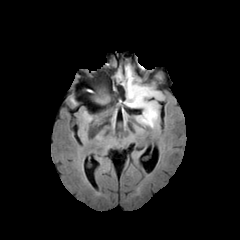
FLAIR MRI.
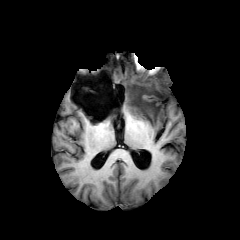
Same slice, T1-weighted MRI.
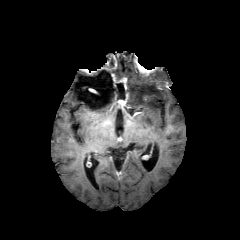
Post-contrast T1-weighted MRI.
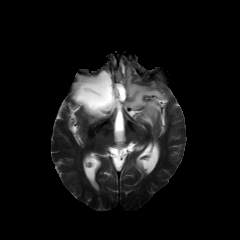
Same slice, T2-weighted MRI.
Annotated regions:
* enhancing tumor: 114 93 128 107, 119 77 127 90
* edema: 124 66 165 128, 128 98 137 108
* non-enhancing tumor core: 110 98 117 110, 95 90 111 104, 120 81 145 117